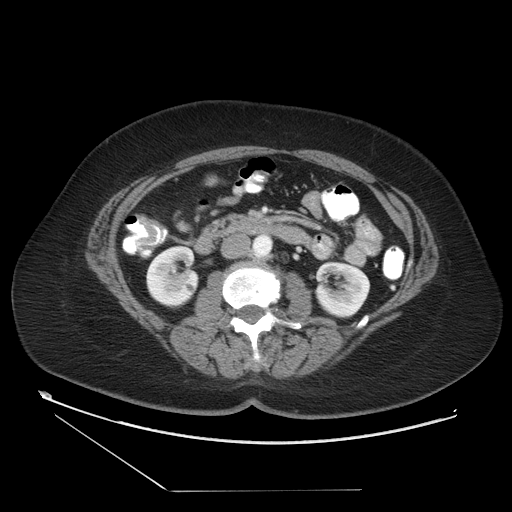

CT scan slice
<segmentation>
  <colon_tumor>(x1=136, y1=215, x2=156, y2=245)</colon_tumor>
</segmentation>